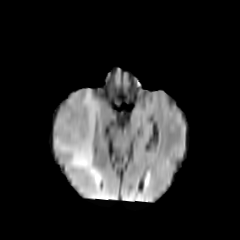
FLAIR MRI.
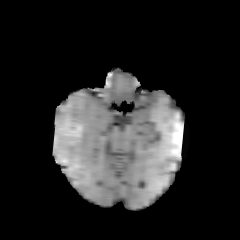
Same slice, T1-weighted MR.
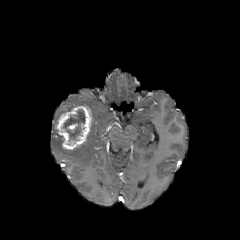
Post-contrast T1-weighted MR image.
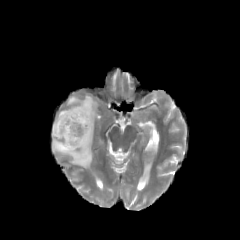
Same slice, T2-weighted MRI.
Brain
Segmented structures:
* non-enhancing tumor core: bbox(62, 108, 85, 142)
* enhancing tumor: bbox(55, 105, 92, 150)
* edema: bbox(53, 89, 100, 182)